Image width 328 mm | CT image

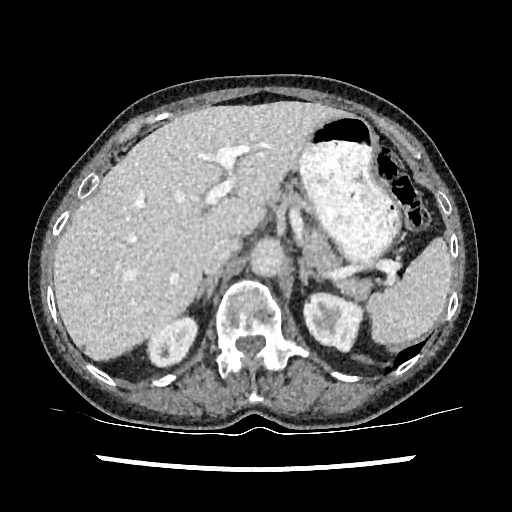

Segmented structures:
• kidney: bbox(305, 295, 360, 349); bbox(151, 318, 195, 365)
• liver: bbox(54, 102, 346, 358)